Liver. Computed tomography.
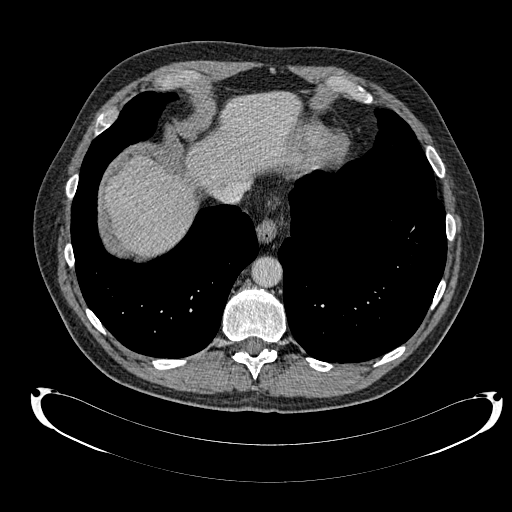 Liver: bounding box (104, 93, 299, 255).